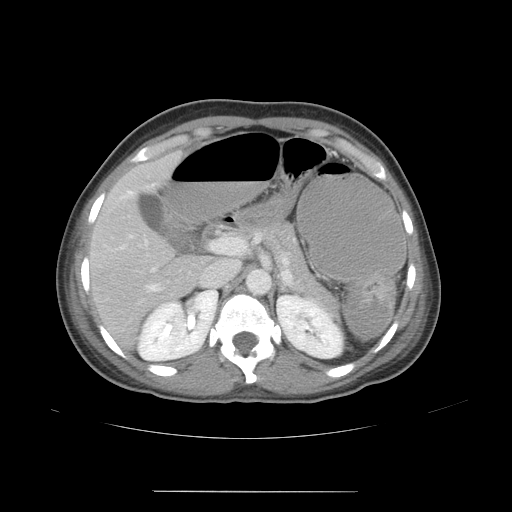
CT scan slice; 512x512
The colon tumor is bounded by [360,278,391,303].